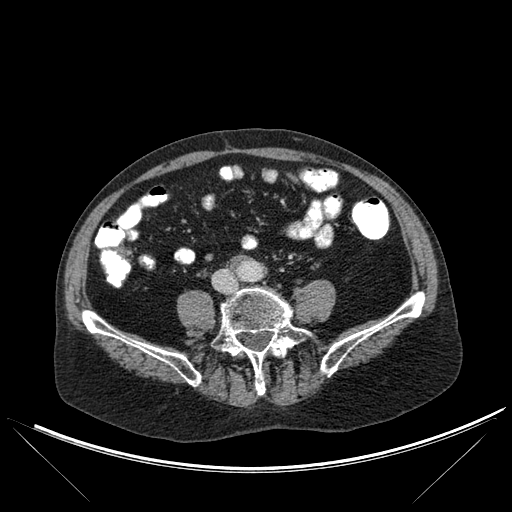
CT

<segmentation>
  <bone>(left=221, top=288, right=307, bottom=394), (left=82, top=310, right=201, bottom=385), (left=321, top=292, right=424, bottom=375)</bone>
</segmentation>